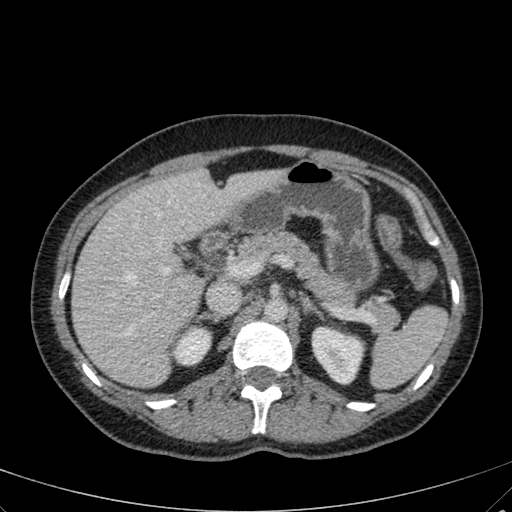 Image size 512x512, CT
liver: 71,167,287,386; 205,267,243,314 | kidney: 313,327,362,382; 174,329,209,363